FLAIR magnetic resonance.
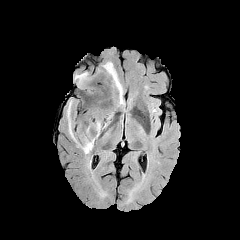
T1-weighted MR image.
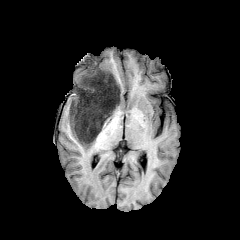
Post-contrast T1-weighted MRI.
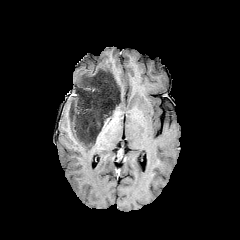
T2-weighted MRI.
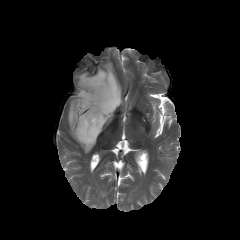
240x240; Brain
edema:
  - region(75, 72, 91, 87)
  - region(92, 78, 105, 95)
  - region(67, 111, 94, 154)
  - region(99, 61, 125, 105)
non-enhancing_tumor_core:
  - region(75, 69, 121, 145)